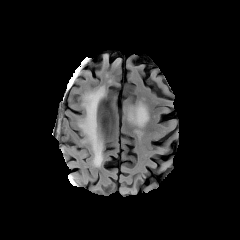
FLAIR MR image.
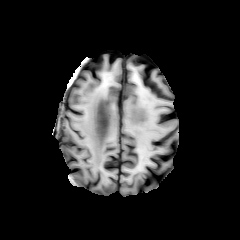
T1-weighted MRI.
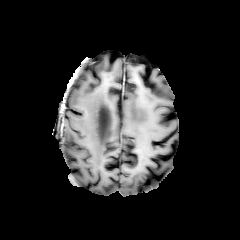
Same slice, post-contrast T1-weighted MR.
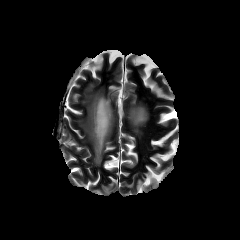
T2-weighted MR image.
Edema — [x1=80, y1=89, x2=103, y2=166].